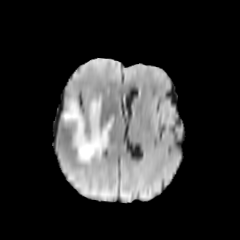
FLAIR MR image.
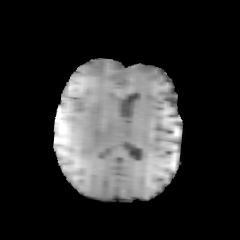
T1-weighted MRI of the same slice.
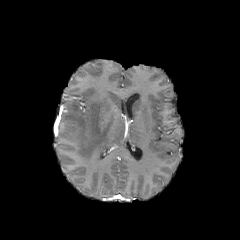
Post-contrast T1-weighted MRI.
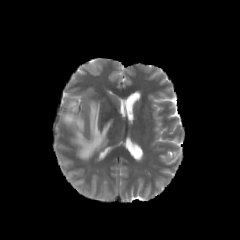
T2-weighted MR.
Head | 240x240 px
Edema — bbox=[63, 98, 113, 163].